MRI slice; Slice index 8

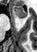 Anterior hippocampus: bounding box 10, 5, 26, 19.